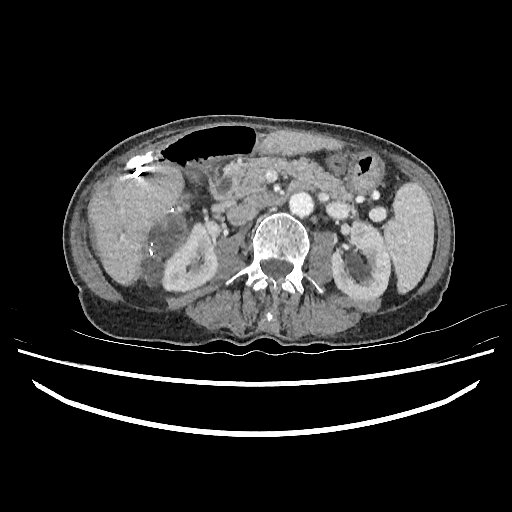 CT | 512x512 px

3 liver regions appear at left=176, top=225, right=187, bottom=247; left=89, top=165, right=183, bottom=285; left=260, top=131, right=340, bottom=154. 2 kidney regions are bounded by left=163, top=220, right=220, bottom=291; left=331, top=221, right=390, bottom=300. The hepatic lesion is at left=142, top=218, right=185, bottom=283.